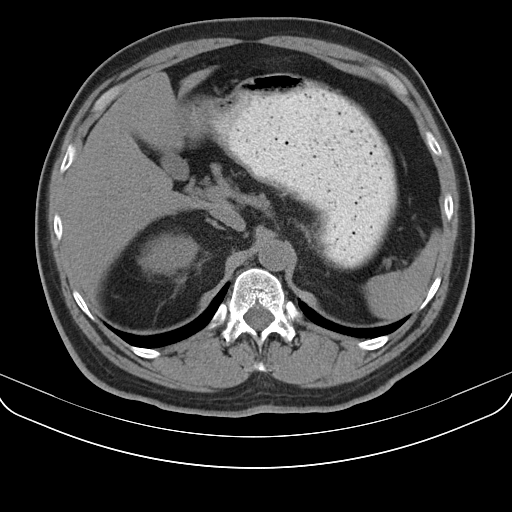 CT.

The spleen is located at (367, 234, 439, 319).